CT slice, Field of view 421 mm wide, 1.50 mm slice spacing, Slice index 134
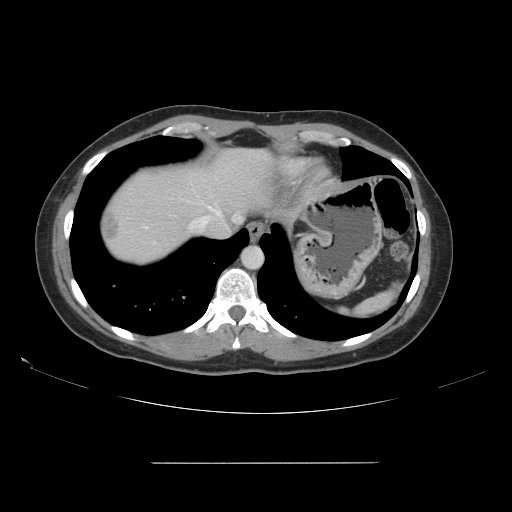

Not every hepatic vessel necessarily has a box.
hepatic_vessel:
  - 234, 215, 240, 219
  - 190, 216, 208, 229
  - 144, 227, 147, 228
  - 208, 207, 220, 216
liver_tumor:
  - 102, 207, 120, 244